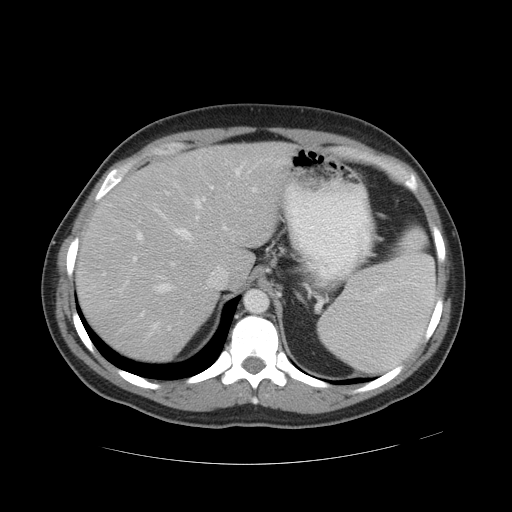

Liver; CT slice
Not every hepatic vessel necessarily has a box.
Annotated regions:
- hepatic vessel: 196, 216, 198, 219; 152, 323, 157, 328; 252, 187, 256, 191; 235, 163, 244, 175; 195, 197, 205, 208; 222, 226, 227, 229; 210, 186, 213, 188; 226, 182, 230, 186; 137, 233, 142, 239; 175, 228, 192, 240; 140, 313, 143, 316; 133, 257, 136, 260; 171, 262, 174, 265; 158, 284, 170, 292